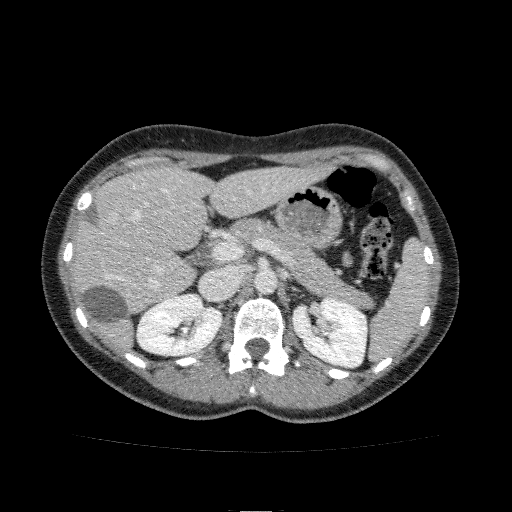 512x512. Computed tomography.

Segmented structures:
* liver: bbox(72, 165, 334, 350)
* kidney: bbox(137, 294, 221, 355); bbox(293, 298, 366, 367)